Liver | CT slice | Slice index 65

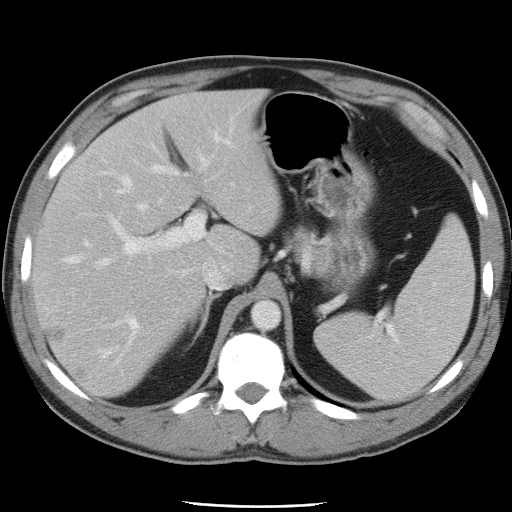 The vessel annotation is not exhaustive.
14 hepatic vessel regions are bounded by l=137, t=203, r=147, b=210; l=96, t=258, r=110, b=266; l=153, t=165, r=159, b=170; l=117, t=176, r=132, b=193; l=201, t=261, r=228, b=288; l=109, t=213, r=204, b=254; l=125, t=315, r=138, b=342; l=200, t=156, r=203, b=160; l=102, t=352, r=107, b=356; l=214, t=135, r=219, b=140; l=181, t=270, r=191, b=274; l=65, t=254, r=83, b=263; l=85, t=240, r=88, b=245; l=169, t=171, r=173, b=173.